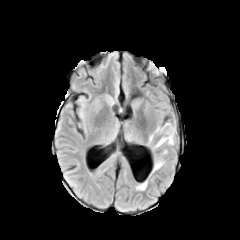
FLAIR MRI.
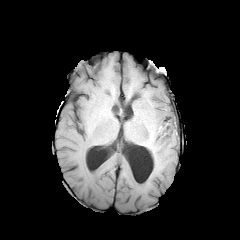
Same slice, T1-weighted MR image.
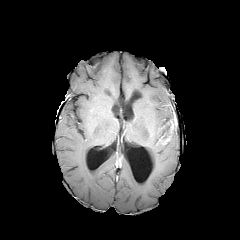
Post-contrast T1-weighted magnetic resonance of the same slice.
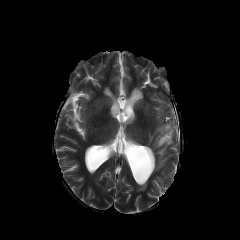
T2-weighted MR of the same slice.
Brain
The non-enhancing tumor core appears at (160, 123, 173, 139). 3 edema regions are located at (151, 155, 165, 174), (136, 179, 147, 190), (155, 120, 176, 145).